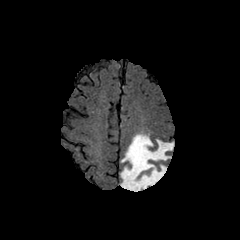
FLAIR MRI.
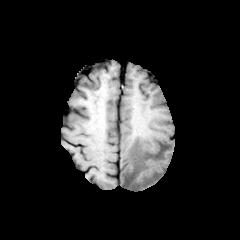
Same slice, T1-weighted MRI.
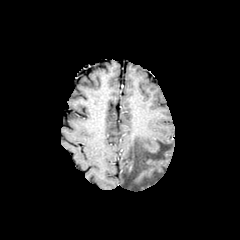
Post-contrast T1-weighted magnetic resonance.
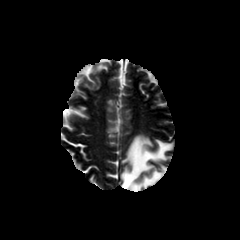
T2-weighted MRI.
Head.
edema:
  - 120:134:173:191